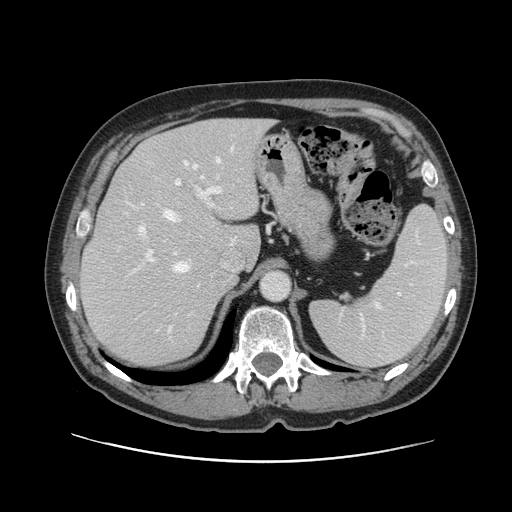
CT image
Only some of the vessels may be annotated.
Hepatic vessel at 231:146:232:150, 194:164:196:168, 200:187:221:196, 169:327:170:332, 174:252:176:254, 133:268:138:271, 175:179:180:184, 164:210:179:221, 139:226:144:233, 209:203:213:205, 184:161:187:164, 174:262:188:271, 146:249:153:261, 216:158:219:162.